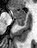 MR; 37x48; Hippocampus
The anterior hippocampus lies within <bbox>9, 6, 25, 19</bbox>. The posterior hippocampus appears at <bbox>15, 20, 24, 26</bbox>.